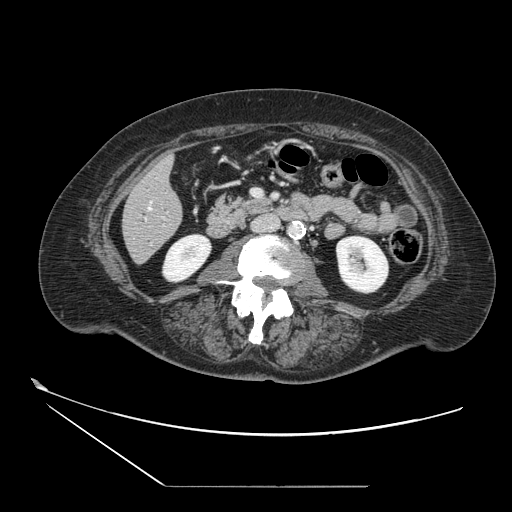

Abdomen, Computed tomography
The pancreas is at {"x1": 208, "y1": 196, "x2": 269, "y2": 229}.